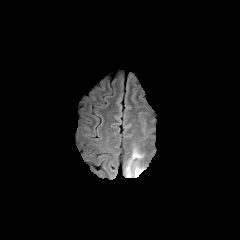
FLAIR MR.
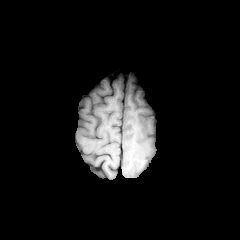
Same slice, T1-weighted MR image.
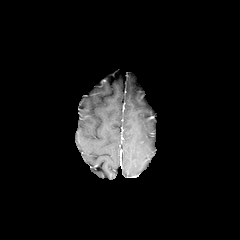
Post-contrast T1-weighted MR image.
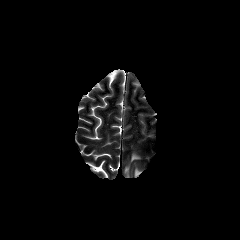
Same slice, T2-weighted magnetic resonance.
Edema = l=133, t=166, r=141, b=177.